Slice 74 of 145 | Computed tomography | Abdomen | Field of view 386x386 mm
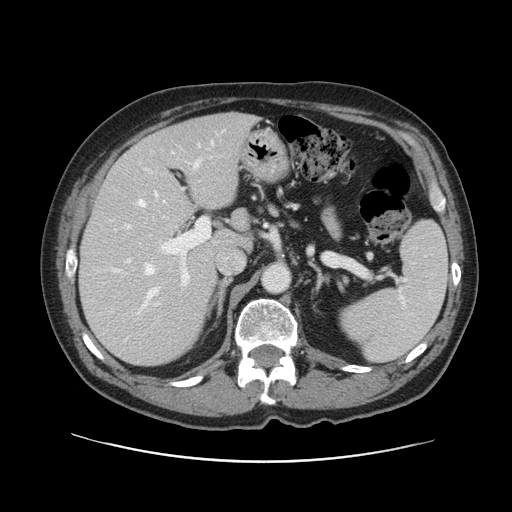

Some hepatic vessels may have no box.
hepatic vessel: box=[154, 192, 156, 196]; box=[145, 168, 148, 170]; box=[185, 282, 186, 284]; box=[198, 144, 199, 146]; box=[138, 200, 145, 206]; box=[172, 152, 173, 153]; box=[125, 225, 130, 227]; box=[142, 288, 157, 306]; box=[126, 259, 130, 262]; box=[145, 263, 154, 273]; box=[193, 160, 199, 167]; box=[112, 268, 119, 271]